512x512 | Slice index 39 | CT
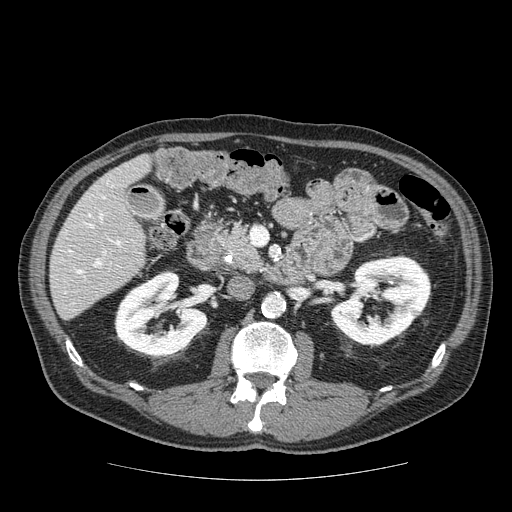

Findings:
- pancreas: <bbox>223, 224, 264, 273</bbox>
- pancreatic tumor: <bbox>230, 240, 253, 257</bbox>